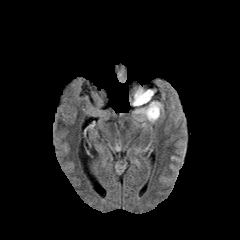
FLAIR MRI.
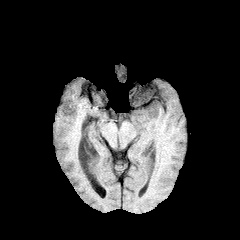
T1-weighted magnetic resonance.
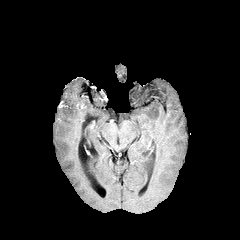
Post-contrast T1-weighted magnetic resonance.
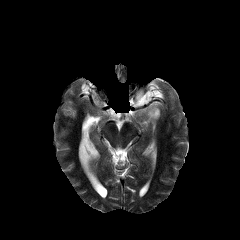
T2-weighted MR of the same slice.
Brain
Segmented structures:
* non-enhancing tumor core: (left=138, top=93, right=148, bottom=103)
* edema: (left=129, top=87, right=162, bottom=124)